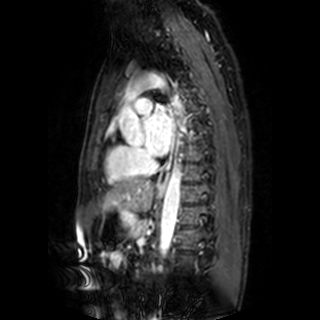

Cardiac, MR image

{
  "left_atrium": [
    "<bbox>145, 106, 172, 157</bbox>"
  ]
}